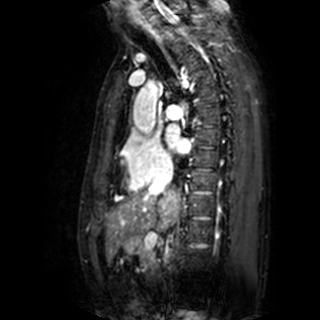
Magnetic resonance; Heart

left_atrium:
  - x1=165, y1=124, x2=190, y2=152